FLAIR MR image.
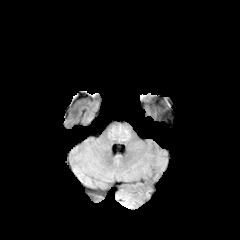
T1-weighted MR image.
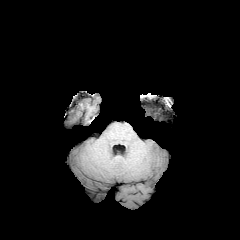
Post-contrast T1-weighted magnetic resonance.
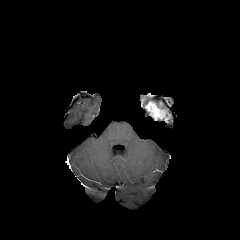
T2-weighted magnetic resonance.
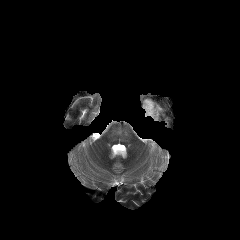
240x240 | Brain
enhancing tumor: region(145, 102, 162, 118)